FLAIR MR.
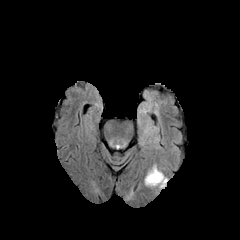
T1-weighted MR image.
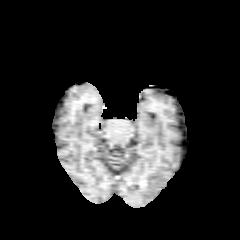
Post-contrast T1-weighted MRI.
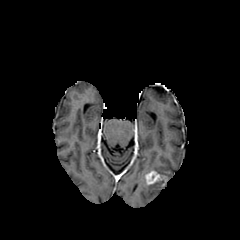
T2-weighted MR image.
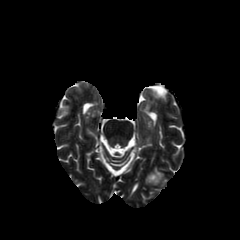
Brain; 240x240 px
Annotated regions:
• enhancing tumor: [145,171,164,184]
• edema: [144,164,168,189]